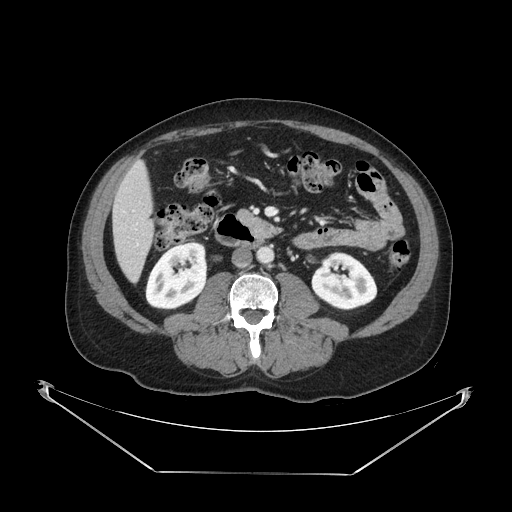 CT image. 512x512 px.
Annotated regions:
* pancreas: (left=236, top=209, right=280, bottom=237)